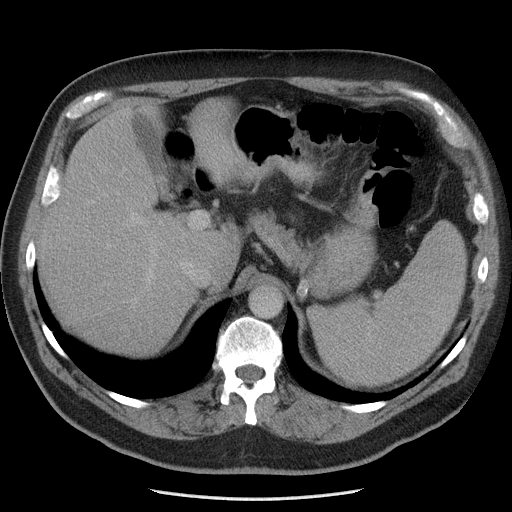
CT slice.
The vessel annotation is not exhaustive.
Hepatic vessel = [131,213,143,223], [147,221,148,223], [116,192,118,194], [151,249,154,253], [191,212,202,228], [175,259,209,281], [151,259,154,266], [150,294,151,296], [160,243,163,244], [146,268,153,289], [148,234,154,239], [142,291,143,292], [159,221,162,224], [123,223,129,227].